CT | Slice 74 of 463 | Pelvis 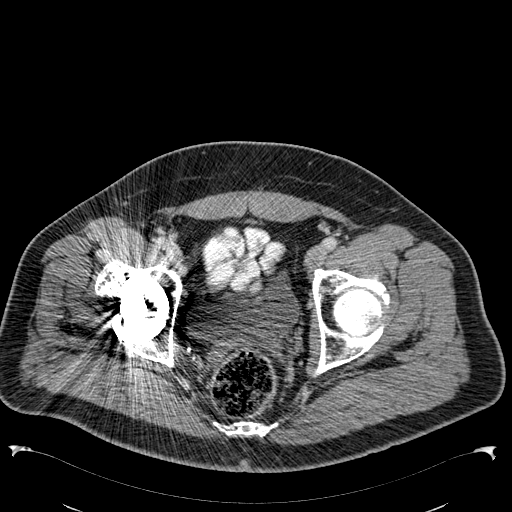 Annotated regions:
• urinary bladder: {"x1": 209, "y1": 268, "x2": 301, "y2": 338}, {"x1": 253, "y1": 215, "x2": 259, "y2": 227}